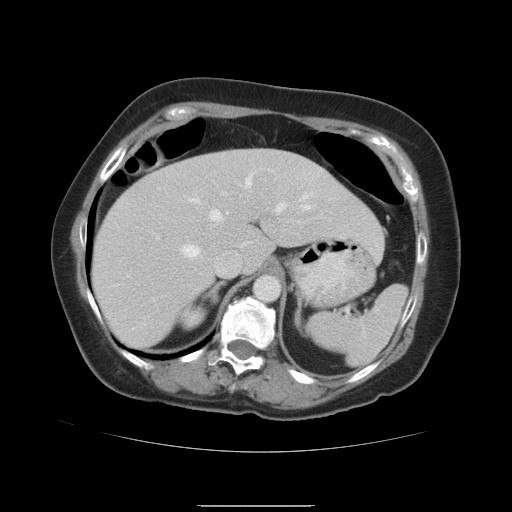

512x512, CT slice, Abdomen
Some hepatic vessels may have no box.
Hepatic vessel at 276, 202, 286, 213; 302, 205, 310, 209; 128, 274, 130, 277; 182, 245, 200, 256; 155, 234, 160, 239; 191, 198, 199, 202; 246, 174, 252, 187; 153, 298, 155, 300; 222, 192, 226, 194; 210, 210, 222, 220; 114, 285, 116, 286.